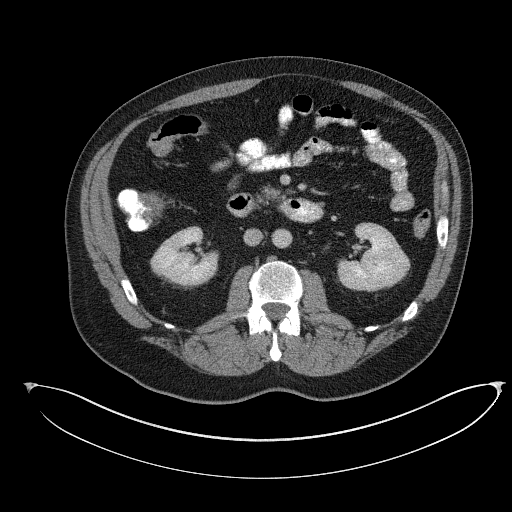
CT image.

Pancreas at 257, 186, 283, 206.